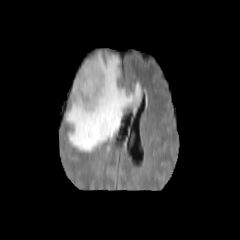
FLAIR MR image.
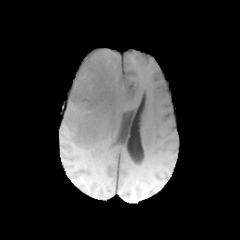
T1-weighted MR image.
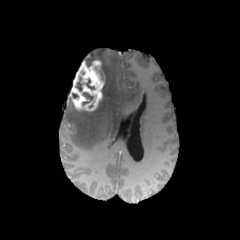
Post-contrast T1-weighted MR image of the same slice.
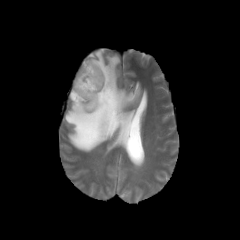
T2-weighted magnetic resonance.
Brain
Non-enhancing tumor core — [x1=99, y1=65, x2=106, y2=104].
Edema — [x1=65, y1=50, x2=141, y2=151].
Enhancing tumor — [x1=69, y1=60, x2=104, y2=111].